FLAIR MR image.
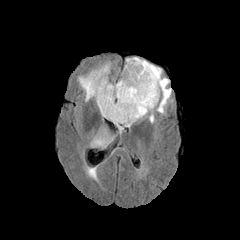
T1-weighted MRI.
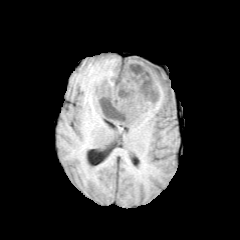
Post-contrast T1-weighted MRI.
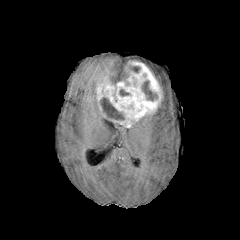
T2-weighted magnetic resonance.
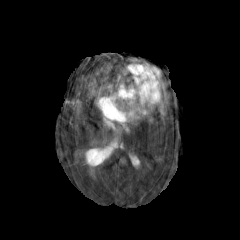
240x240 | Head
Annotated regions:
* non-enhancing tumor core: 119, 89, 131, 96; 129, 65, 140, 73; 101, 97, 124, 119; 142, 81, 157, 101
* edema: 92, 124, 113, 147; 118, 57, 172, 116; 116, 124, 125, 134; 78, 63, 111, 108
* enhancing tumor: 95, 60, 163, 127